Brain, 240x240 px
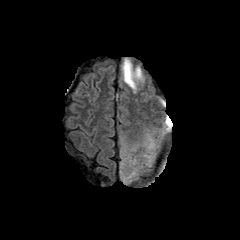
FLAIR MR.
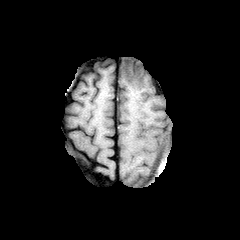
Same slice, T1-weighted MR image.
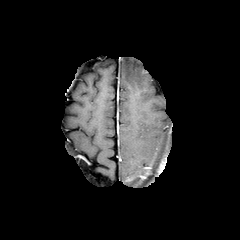
Post-contrast T1-weighted MRI.
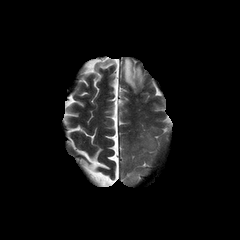
Same slice, T2-weighted MRI.
<segmentation>
  <edema>(121,58,143,90)</edema>
</segmentation>